240x240; Brain; Field of view 240 mm wide, 1.00 mm slice spacing
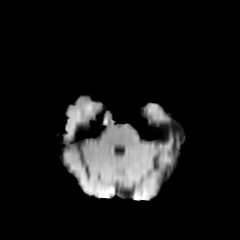
FLAIR MR.
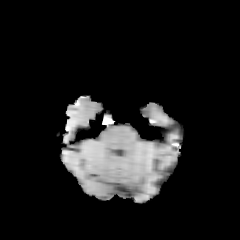
T1-weighted magnetic resonance of the same slice.
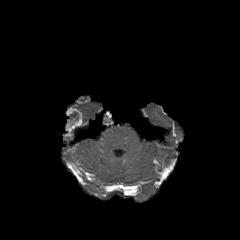
Same slice, post-contrast T1-weighted MR image.
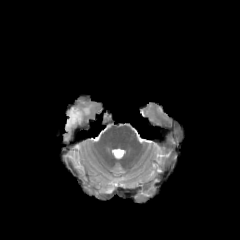
T2-weighted MR image.
The non-enhancing tumor core is at (left=69, top=111, right=78, bottom=120). The enhancing tumor is bounded by (left=65, top=107, right=82, bottom=135).